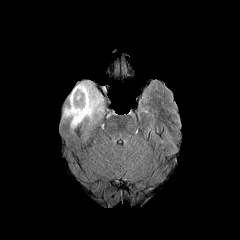
FLAIR MRI.
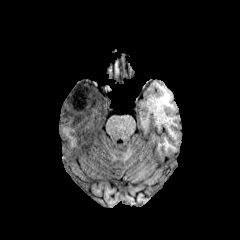
T1-weighted magnetic resonance.
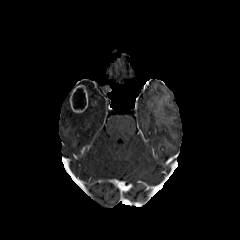
Post-contrast T1-weighted MRI.
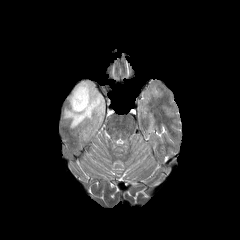
T2-weighted MR image.
Head
Edema: left=61, top=80, right=104, bottom=129.
Enhancing tumor: left=69, top=84, right=88, bottom=112.
Non-enhancing tumor core: left=71, top=87, right=85, bottom=109.